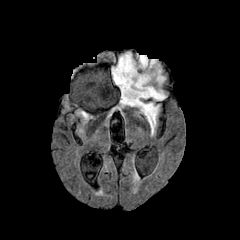
FLAIR MRI.
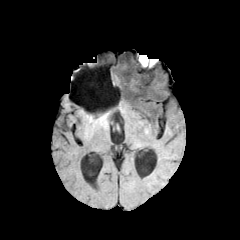
Same slice, T1-weighted MRI.
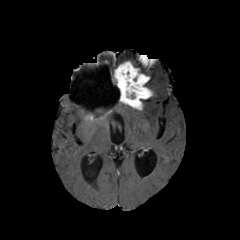
Post-contrast T1-weighted MR.
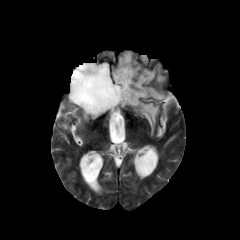
T2-weighted magnetic resonance.
Head
Segmented structures:
- non-enhancing tumor core: 139, 68, 151, 77
- enhancing tumor: 114, 60, 152, 109
- edema: 136, 64, 146, 71; 118, 52, 136, 65; 140, 65, 167, 135